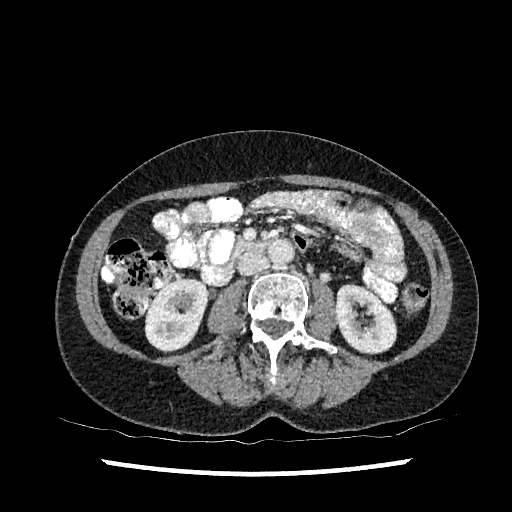 CT | Abdomen | 512x512

Kidney at (x1=145, y1=280, x2=207, y2=350), (x1=336, y1=285, x2=395, y2=352).